Slice index 180; Liver; CT slice; Field of view 353x353 mm 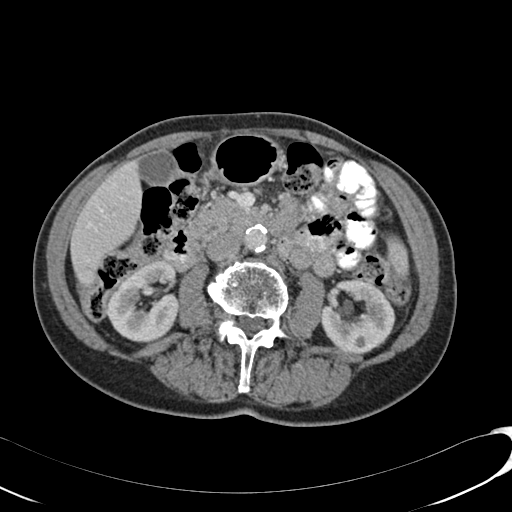

Kidney: bounding box <bbox>329, 289, 337, 306</bbox>, <bbox>106, 261, 178, 340</bbox>, <bbox>322, 280, 393, 353</bbox>.
Liver: bounding box <bbox>71, 160, 141, 284</bbox>.